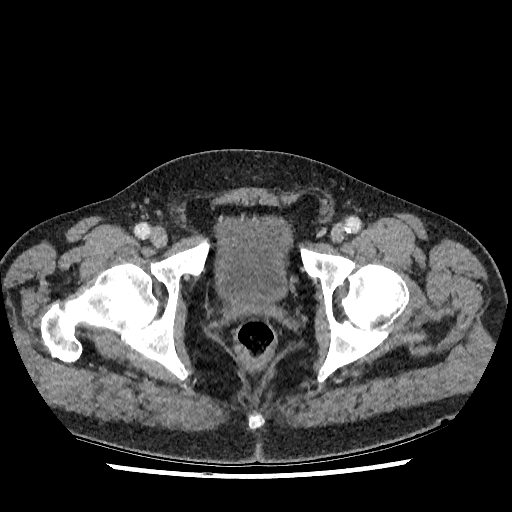
CT slice
Urinary bladder at left=214, top=215, right=292, bottom=309.